Abdomen, 512x512, CT

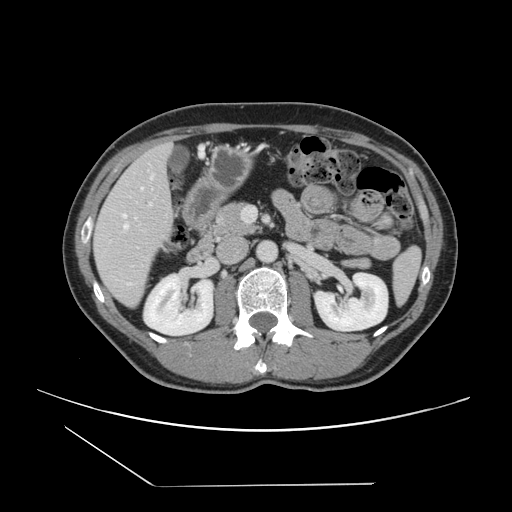
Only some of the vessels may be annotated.
hepatic_vessel:
  - bbox(148, 164, 150, 170)